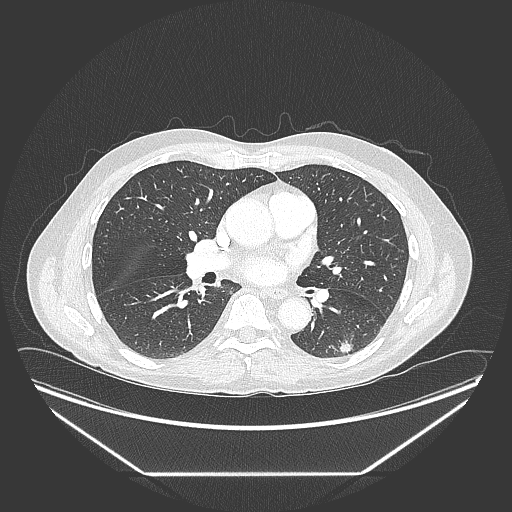 Chest | Computed tomography

* lung tumor: box=[335, 331, 354, 355]